Field of view 240 mm wide, 1.00 mm slice spacing; Slice index 93
FLAIR magnetic resonance.
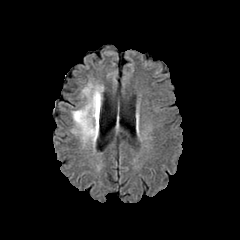
T1-weighted MRI.
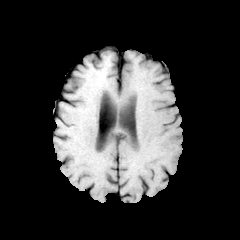
Post-contrast T1-weighted MR.
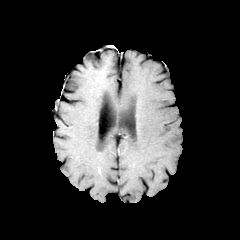
T2-weighted MRI.
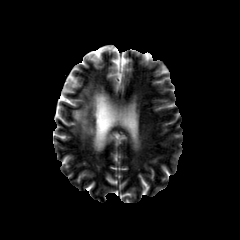
<segmentation>
  <edema>[71, 82, 103, 147]</edema>
</segmentation>